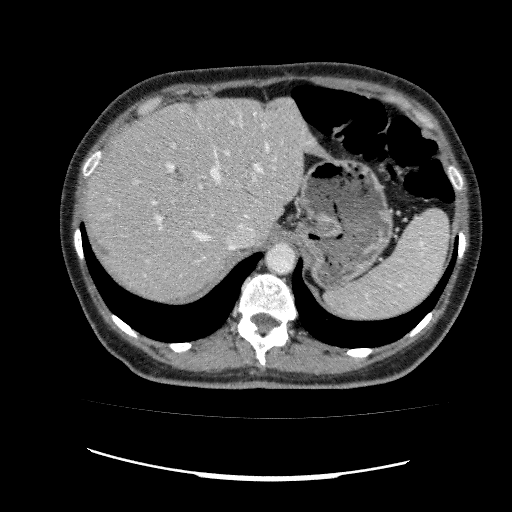 CT

Findings:
• focal liver lesion: {"x1": 99, "y1": 245, "x2": 108, "y2": 255}
• liver: {"x1": 84, "y1": 97, "x2": 331, "y2": 302}